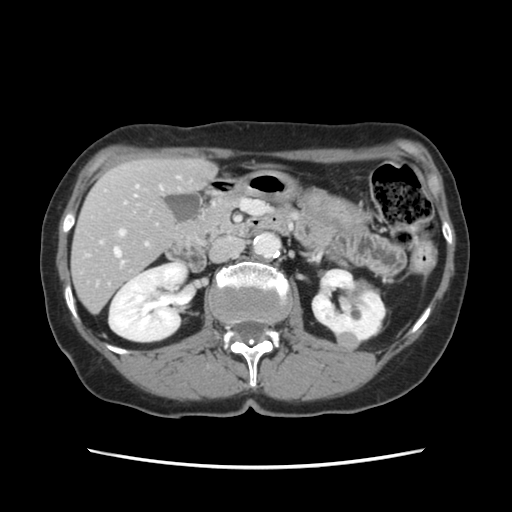

Computed tomography.
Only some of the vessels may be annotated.
5 hepatic vessel regions are bounded by box=[119, 230, 124, 235]; box=[136, 185, 138, 187]; box=[100, 241, 102, 243]; box=[114, 248, 120, 255]; box=[146, 243, 147, 245].